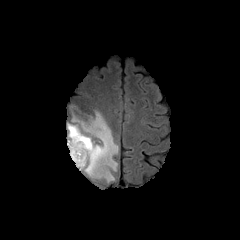
FLAIR MRI.
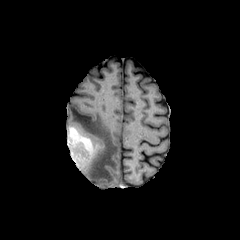
Same slice, T1-weighted magnetic resonance.
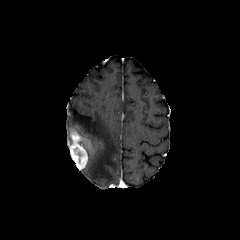
Post-contrast T1-weighted MR image.
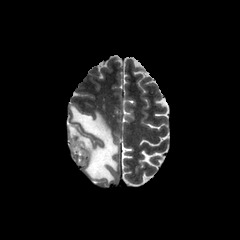
Same slice, T2-weighted MR image.
240x240 px
edema: {"x1": 73, "y1": 111, "x2": 117, "y2": 182} | non-enhancing tumor core: {"x1": 69, "y1": 127, "x2": 77, "y2": 138}, {"x1": 73, "y1": 146, "x2": 82, "y2": 163}, {"x1": 78, "y1": 136, "x2": 96, "y2": 156} | enhancing tumor: {"x1": 70, "y1": 135, "x2": 88, "y2": 169}